Slice 72/155 | Brain | Field of view 240x240 mm
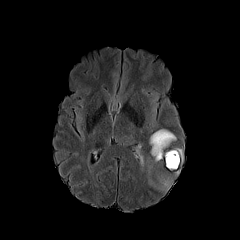
FLAIR magnetic resonance.
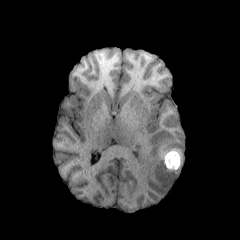
T1-weighted MR.
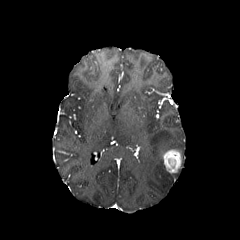
Same slice, post-contrast T1-weighted MR image.
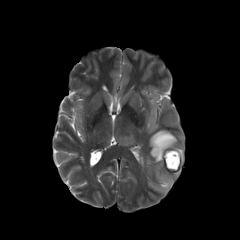
Same slice, T2-weighted magnetic resonance.
Enhancing tumor — <box>163,149,182,173</box>.
Edema — <box>149,130,176,162</box>, <box>160,178,171,191</box>.